FLAIR magnetic resonance.
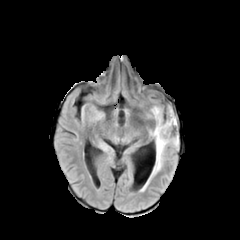
T1-weighted magnetic resonance.
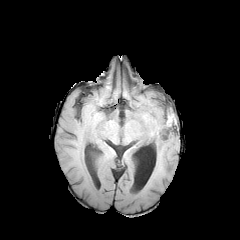
Post-contrast T1-weighted MR.
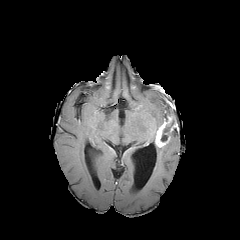
T2-weighted MRI.
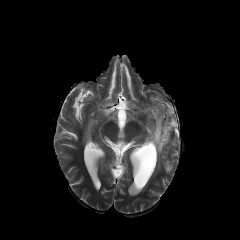
Brain, 240x240
<segmentation>
  <non-enhancing_tumor_core>l=150, t=105, r=175, b=143</non-enhancing_tumor_core>
  <enhancing_tumor>l=154, t=118, r=174, b=147</enhancing_tumor>
  <edema>l=148, t=128, r=156, b=149; l=150, t=104, r=169, b=123; l=146, t=129, r=179, b=185</edema>
</segmentation>